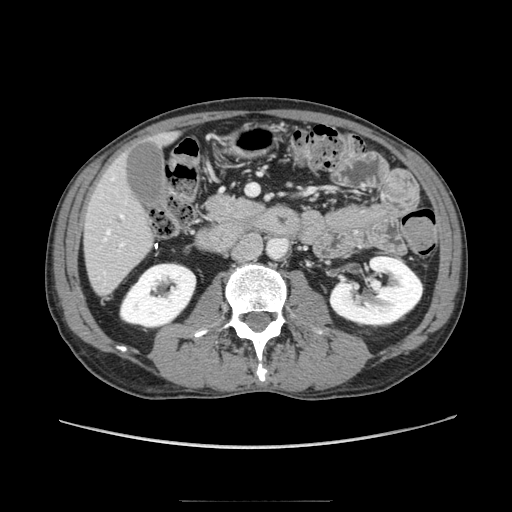
CT slice | Image size 512x512
The pancreas is located at x1=208 y1=195 x2=263 y2=222.